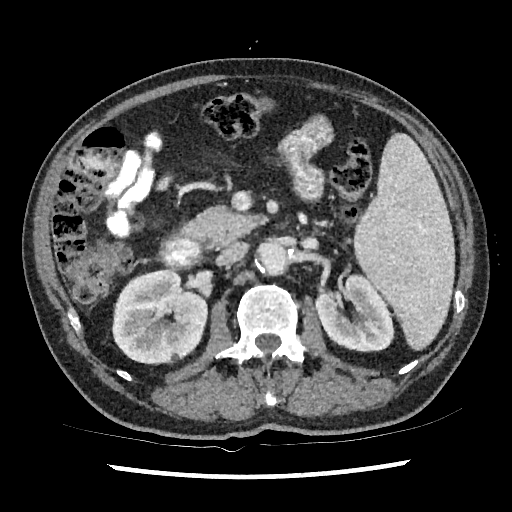

CT slice
kidney:
  - [x1=113, y1=270, x2=207, y2=363]
  - [x1=316, y1=275, x2=393, y2=350]